Abdomen, CT image
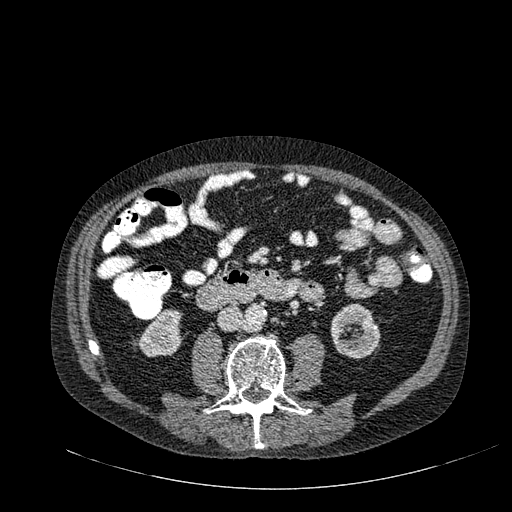
kidney: (left=138, top=309, right=182, bottom=356), (left=331, top=303, right=380, bottom=358)